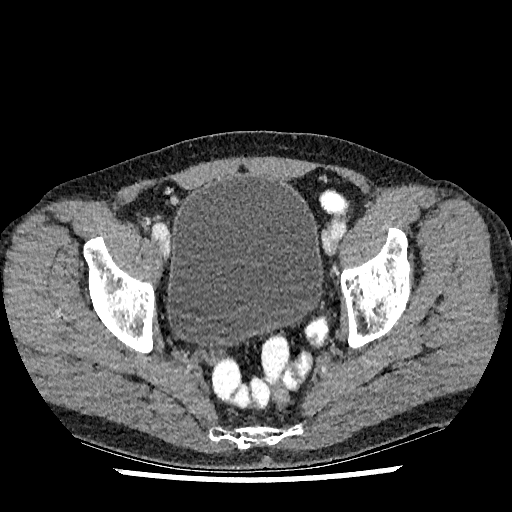
Pelvis, CT scan slice
The urinary bladder appears at 167 176 323 350.